Image size 240x240, Field of view 240 mm wide, 1.00 mm slice spacing, Slice index 74
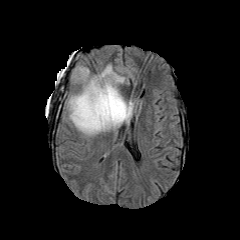
FLAIR MR image.
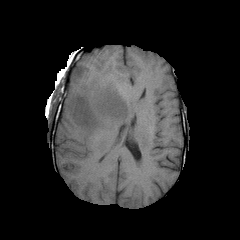
T1-weighted magnetic resonance.
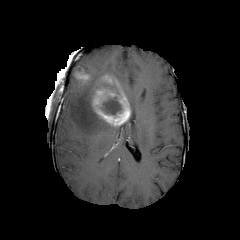
Post-contrast T1-weighted MRI.
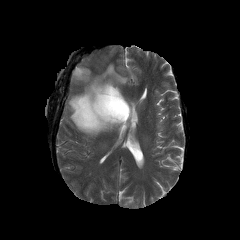
Same slice, T2-weighted MR image.
Segmented structures:
- edema: [67,64,125,136], [126,100,134,125]
- non-enhancing tumor core: [95,79,124,95], [103,98,121,114]
- enhancing tumor: [73,66,88,81], [91,87,130,125], [101,74,118,84]